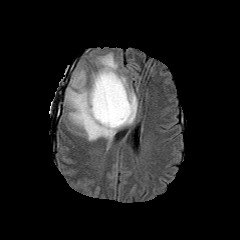
FLAIR MRI.
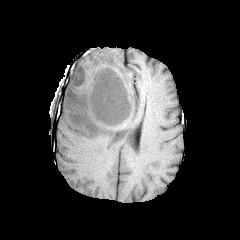
T1-weighted MRI.
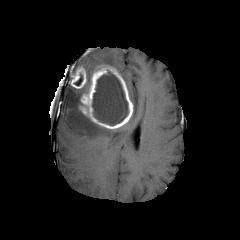
Post-contrast T1-weighted MR of the same slice.
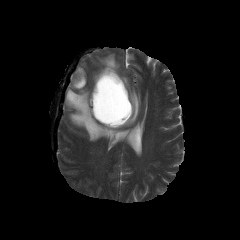
T2-weighted MRI of the same slice.
enhancing_tumor:
  - (left=79, top=64, right=133, bottom=129)
  - (left=70, top=65, right=87, bottom=88)
edema:
  - (left=95, top=52, right=119, bottom=70)
  - (left=120, top=73, right=137, bottom=126)
  - (left=64, top=84, right=122, bottom=150)
non-enhancing_tumor_core:
  - (left=92, top=72, right=128, bottom=125)